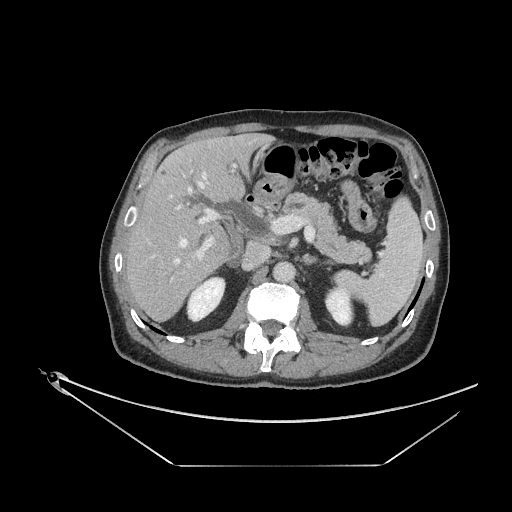 Computed tomography. 512x512. Abdomen. Findings:
- pancreas: (left=283, top=194, right=372, bottom=263)